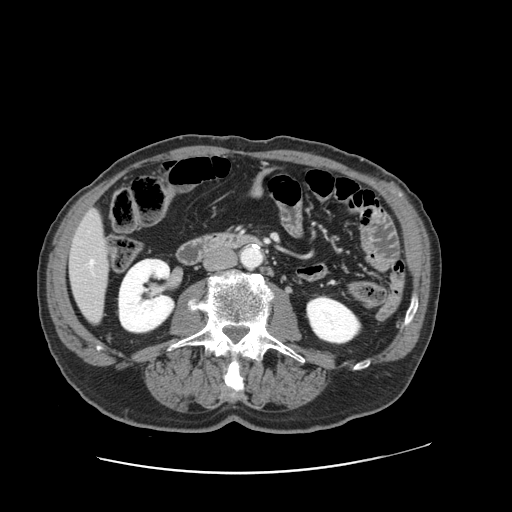

Image size 512x512. Abdomen. CT.

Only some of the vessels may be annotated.
<segmentation>
  <hepatic_vessel>l=89, t=260, r=93, b=266</hepatic_vessel>
</segmentation>